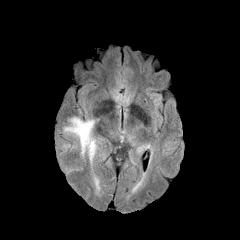
FLAIR magnetic resonance.
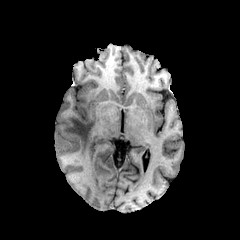
T1-weighted magnetic resonance.
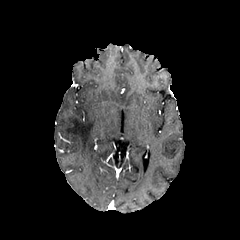
Same slice, post-contrast T1-weighted MR.
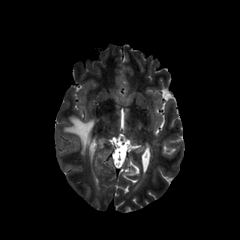
T2-weighted MRI.
Image size 240x240
edema:
  - x1=63, y1=117, x2=94, y2=161